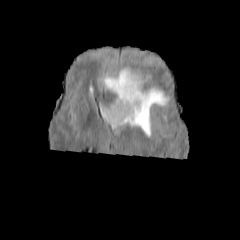
FLAIR MRI.
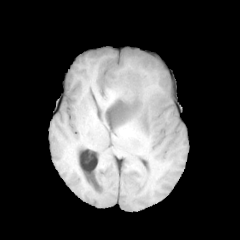
T1-weighted MR image.
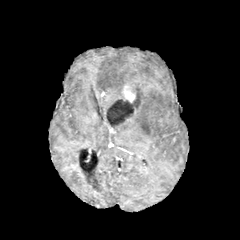
Post-contrast T1-weighted magnetic resonance of the same slice.
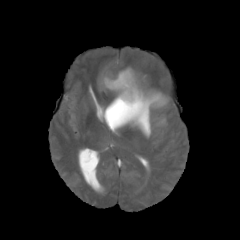
T2-weighted MRI.
240x240 | Brain
2 edema regions are bounded by x1=101 y1=66 x2=133 y2=101, x1=110 y1=71 x2=171 y2=136. 3 non-enhancing tumor core regions are bounded by x1=126 y1=71 x2=144 y2=97, x1=132 y1=99 x2=141 y2=109, x1=105 y1=99 x2=134 y2=125. The enhancing tumor is at x1=121 y1=83 x2=135 y2=102.